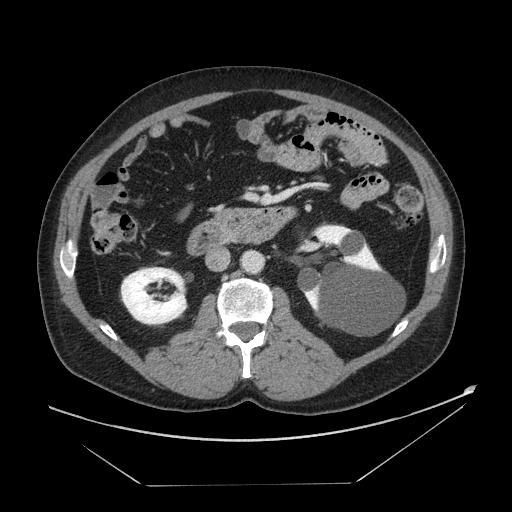

Abdomen | Computed tomography
Annotated regions:
* pancreas: (216,208,254,238)